Computed tomography, Slice index 127
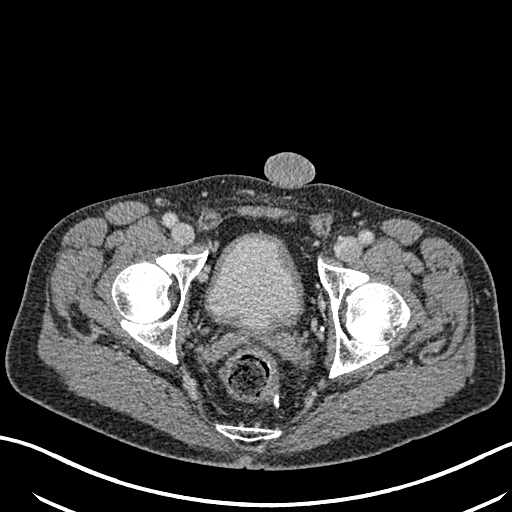 The urinary bladder appears at bbox=[208, 234, 299, 333].